FLAIR MR image.
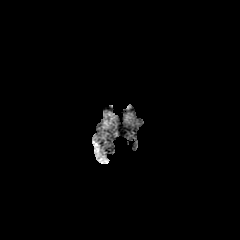
T1-weighted magnetic resonance.
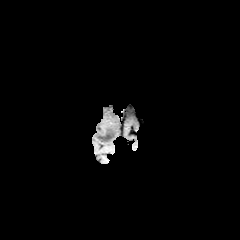
Post-contrast T1-weighted MR.
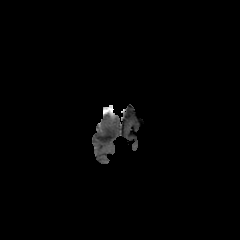
T2-weighted magnetic resonance.
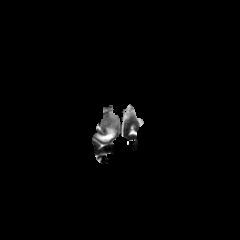
240x240
- enhancing tumor: [x1=103, y1=105, x2=115, y2=120]